CT; Abdomen 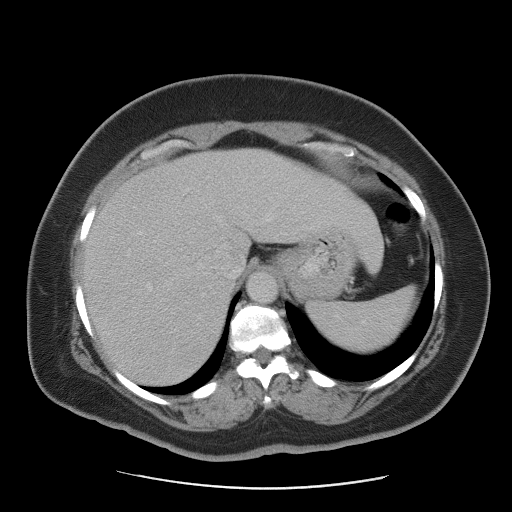
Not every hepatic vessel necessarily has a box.
Hepatic vessel: (217, 251, 218, 252), (140, 232, 141, 233), (222, 267, 224, 268).